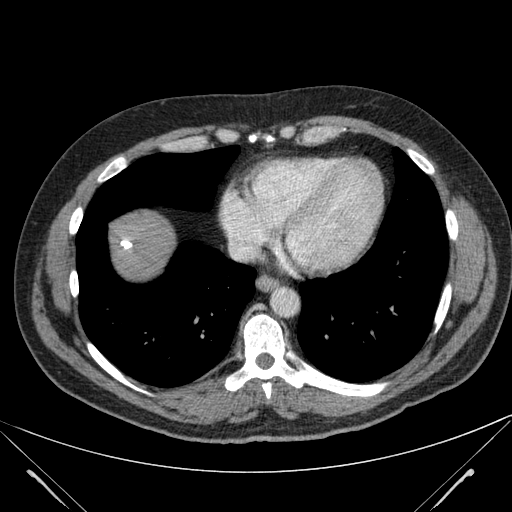
CT image, Abdomen, 512x512

The liver is located at 109, 210, 174, 278.